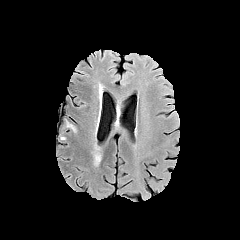
FLAIR MRI.
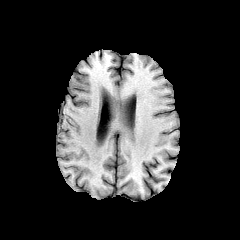
T1-weighted MR image of the same slice.
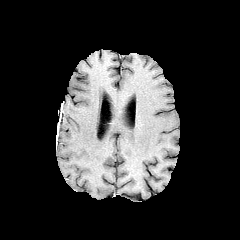
Same slice, post-contrast T1-weighted magnetic resonance.
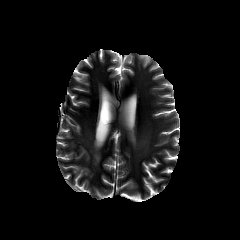
Same slice, T2-weighted MRI.
Brain
Edema = x1=91, y1=142, x2=101, y2=165.